Field of view 353x353 mm | CT 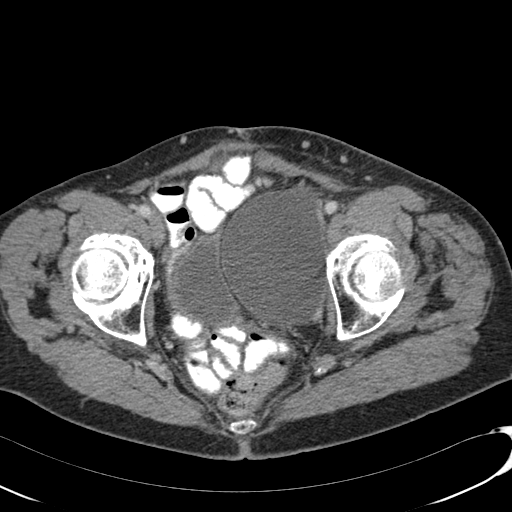

2 urinary bladder regions appear at <bbox>165, 222, 243, 329</bbox>, <bbox>197, 165, 213, 175</bbox>.